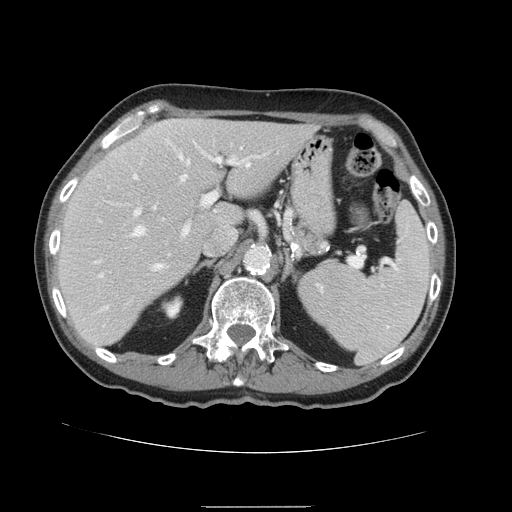
Abdomen; CT image
<segmentation>
  <spleen>299 203 431 362</spleen>
</segmentation>